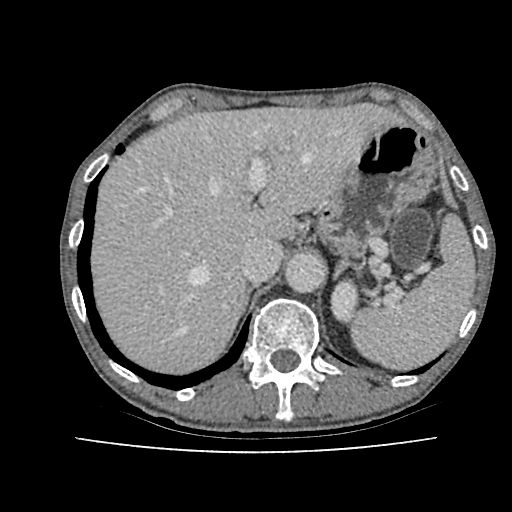

Abdomen | CT slice
Liver = rect(90, 104, 398, 373).
Kidney = rect(333, 284, 355, 317).